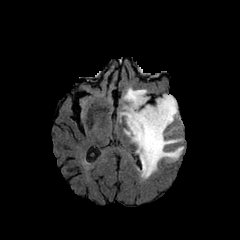
FLAIR MRI.
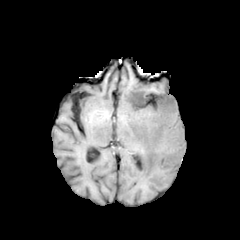
T1-weighted MR image.
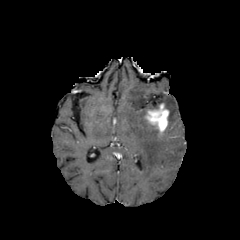
Post-contrast T1-weighted MR of the same slice.
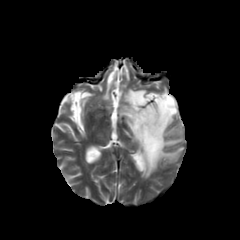
T2-weighted MR image.
240x240. Brain.
<segmentation>
  <enhancing_tumor>l=146, t=103, r=169, b=131</enhancing_tumor>
  <edema>l=117, t=87, r=184, b=178</edema>
</segmentation>